CT slice
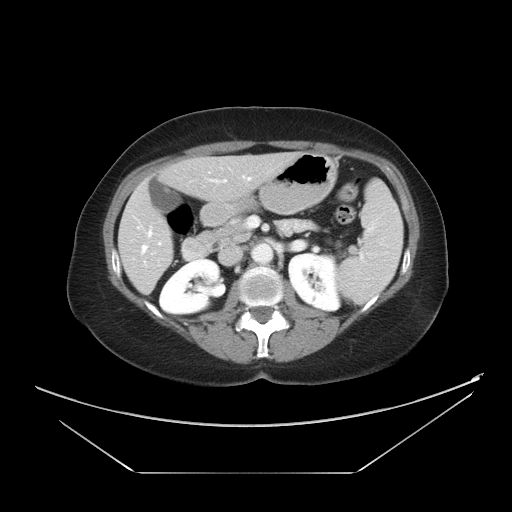

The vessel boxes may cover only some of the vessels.
Hepatic vessel — box(141, 245, 146, 253); box(242, 176, 250, 180); box(158, 242, 160, 244); box(152, 252, 154, 254); box(144, 261, 145, 264); box(137, 224, 141, 228); box(209, 179, 225, 182); box(147, 227, 152, 235).